Slice 72 of 155
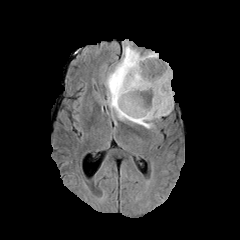
FLAIR MR image.
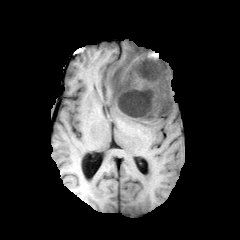
T1-weighted magnetic resonance.
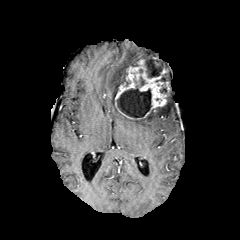
Same slice, post-contrast T1-weighted MR image.
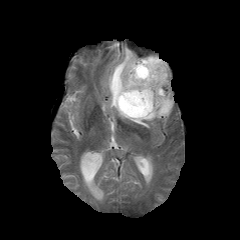
T2-weighted MRI of the same slice.
Edema: bounding box box=[104, 45, 158, 120]; box=[130, 91, 173, 128].
Non-enhancing tumor core: bounding box box=[145, 59, 163, 77]; box=[118, 85, 151, 116].
Enhancing tumor: bounding box box=[114, 59, 170, 120].